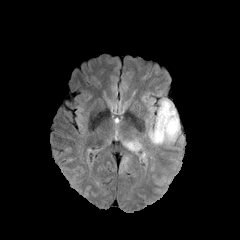
FLAIR magnetic resonance.
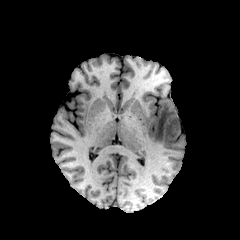
T1-weighted MRI.
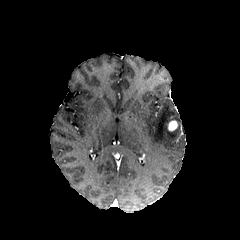
Post-contrast T1-weighted MR.
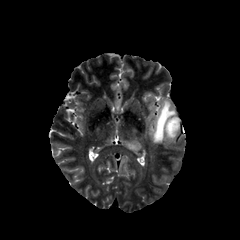
T2-weighted magnetic resonance of the same slice.
Enhancing tumor = (x1=167, y1=120, x2=178, y2=130).
Edema = (x1=148, y1=99, x2=178, y2=144), (x1=122, y1=138, x2=142, y2=154).